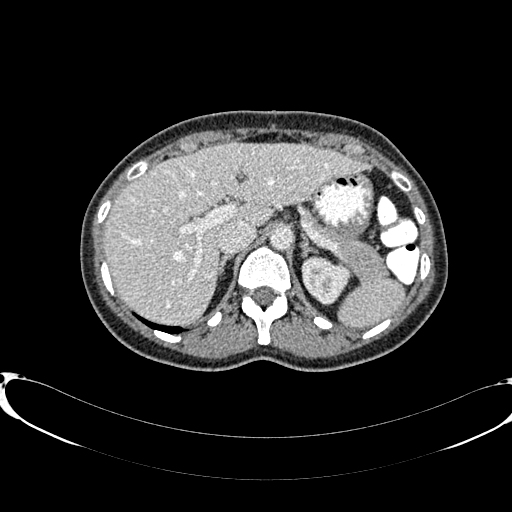
512x512 px. CT slice. The liver appears at 104, 144, 369, 323. The kidney is at 303, 259, 346, 302.